FLAIR MR.
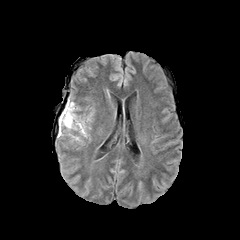
T1-weighted MR image.
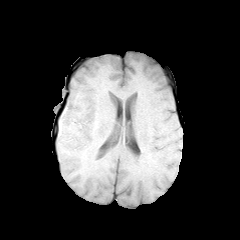
Post-contrast T1-weighted magnetic resonance.
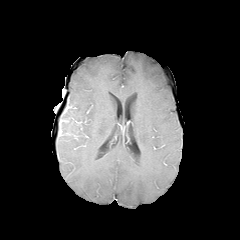
T2-weighted magnetic resonance.
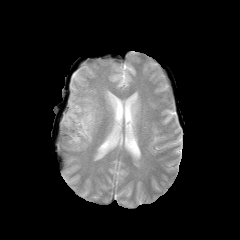
Non-enhancing tumor core = box=[75, 120, 85, 125]; box=[64, 100, 75, 123].
Edema = box=[58, 98, 93, 142].